Head, Image width 240 mm
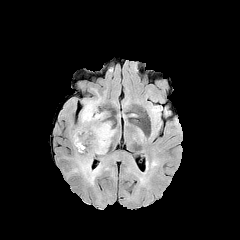
FLAIR MR.
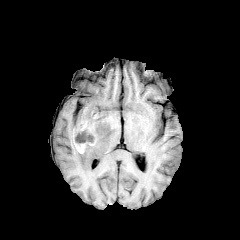
T1-weighted magnetic resonance.
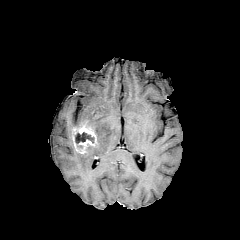
Post-contrast T1-weighted MR image of the same slice.
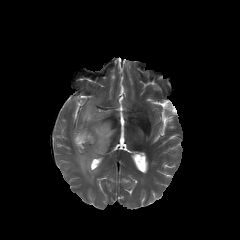
Same slice, T2-weighted MR image.
Edema at [76, 122, 116, 183], [79, 93, 107, 124].
Enhancing tumor at [72, 125, 96, 153].
Non-enhancing tumor core at [75, 132, 94, 143].